Field of view 240x240 mm
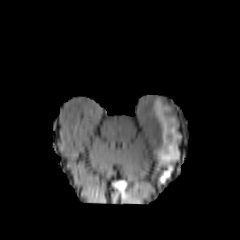
FLAIR MR.
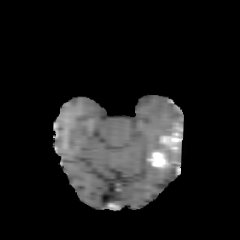
T1-weighted MR.
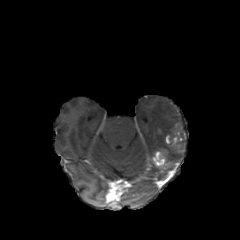
Post-contrast T1-weighted MR image.
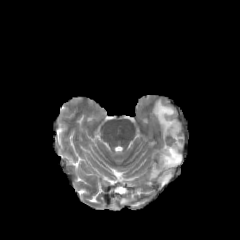
T2-weighted MR.
2 non-enhancing tumor core regions are located at [161, 152, 170, 166], [168, 125, 183, 140]. 2 enhancing tumor regions are located at [165, 131, 182, 146], [153, 150, 167, 167]. The edema is located at [152, 97, 184, 168].